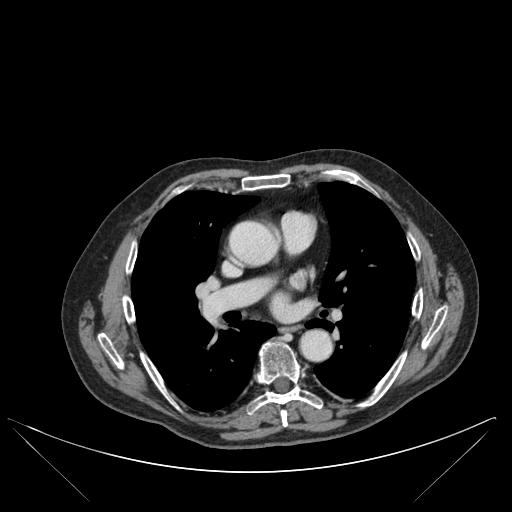
512x512 px, CT scan slice
bone:
  - (257, 342, 304, 383)
  - (98, 333, 123, 368)
  - (359, 352, 406, 406)
  - (126, 244, 136, 272)
  - (250, 386, 322, 412)
  - (123, 296, 134, 322)
  - (140, 353, 167, 395)
  - (408, 237, 420, 259)
  - (335, 170, 362, 184)
  - (281, 410, 287, 426)
  - (422, 307, 446, 348)
  - (242, 174, 289, 190)
  - (412, 289, 422, 317)
lung:
  - (305, 310, 333, 331)
  - (131, 191, 275, 411)
  - (314, 181, 414, 397)